FLAIR MR.
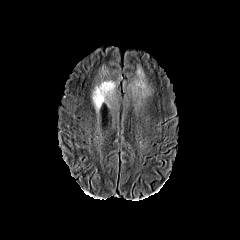
T1-weighted MR.
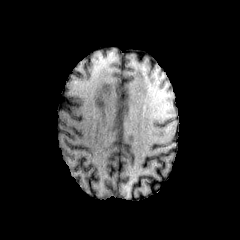
Post-contrast T1-weighted magnetic resonance.
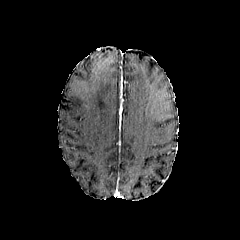
T2-weighted magnetic resonance.
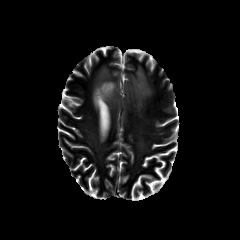
Head.
edema:
  - bbox(92, 81, 117, 112)
  - bbox(132, 68, 147, 96)